Slice index 68; Image size 240x240
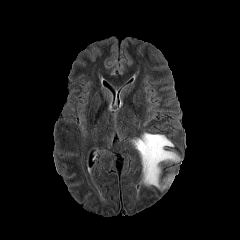
FLAIR magnetic resonance.
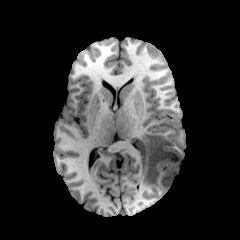
T1-weighted MR.
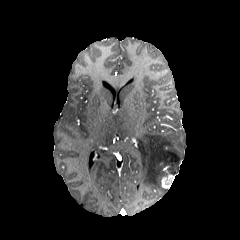
Post-contrast T1-weighted MR.
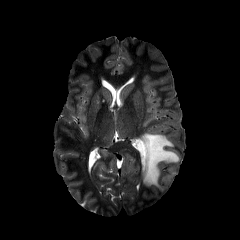
T2-weighted MRI.
The enhancing tumor lies within 161:175:174:188. The non-enhancing tumor core appears at 161:161:173:168. The edema is at 136:132:179:191.